Image size 35x53 | Magnetic resonance

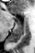

Posterior hippocampus: bounding box [x1=8, y1=21, x2=22, y2=42].